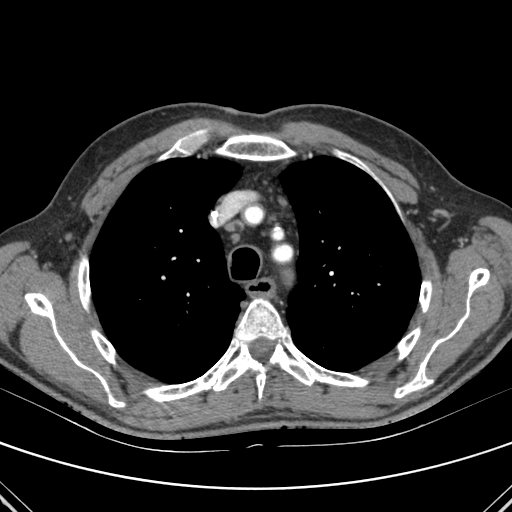

Chest | CT
{
  "lung": [
    "l=90, t=158, r=245, b=383",
    "l=280, t=156, r=420, b=371"
  ],
  "bone": [
    "l=25, t=293, r=124, b=407",
    "l=394, t=268, r=489, b=397",
    "l=159, t=130, r=206, b=159",
    "l=78, t=257, r=90, b=310",
    "l=397, t=327, r=420, b=359",
    "l=419, t=280, r=431, b=312",
    "l=91, t=329, r=115, b=364",
    "l=144, t=298, r=368, b=401",
    "l=216, t=134, r=295, b=160",
    "l=338, t=151, r=369, b=172"
  ]
}